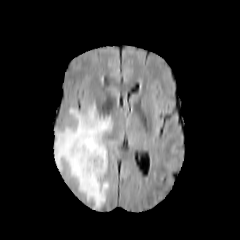
FLAIR MRI.
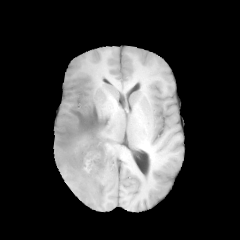
T1-weighted magnetic resonance.
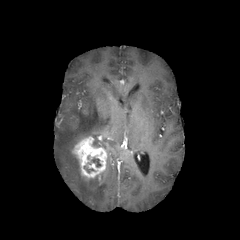
Same slice, post-contrast T1-weighted MR.
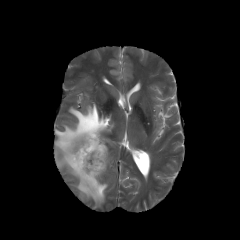
Same slice, T2-weighted MR.
Image size 240x240. Brain.
Enhancing tumor — 72,136,107,179.
Non-enhancing tumor core — 91,157,100,167; 83,165,96,173.
Edema — 54,102,113,207.